240x240 | Brain
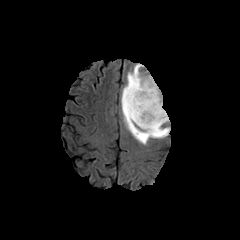
FLAIR magnetic resonance.
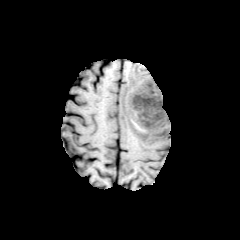
T1-weighted MRI.
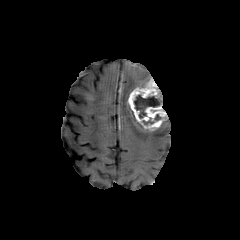
Same slice, post-contrast T1-weighted MR image.
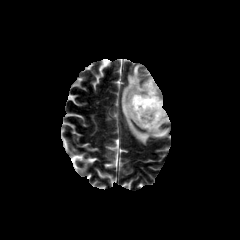
T2-weighted MRI of the same slice.
• edema: [x1=120, y1=63, x2=170, y2=145]
• non-enhancing tumor core: [x1=134, y1=95, x2=158, y2=118]
• enhancing tumor: [x1=127, y1=77, x2=168, y2=133]